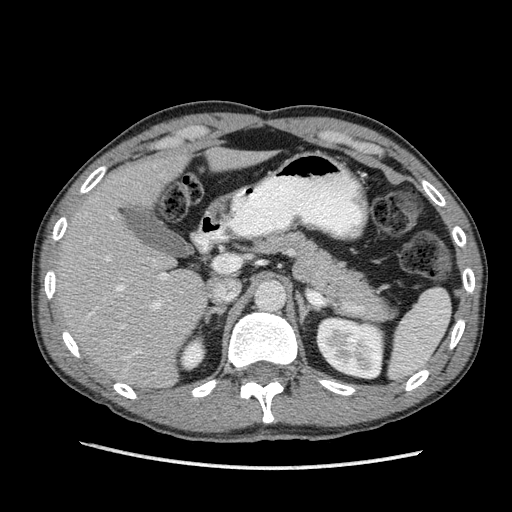

CT slice
<segmentation>
  <kidney>[183, 343, 199, 367], [318, 319, 381, 377]</kidney>
  <liver>[52, 150, 210, 390], [204, 146, 277, 171]</liver>
</segmentation>